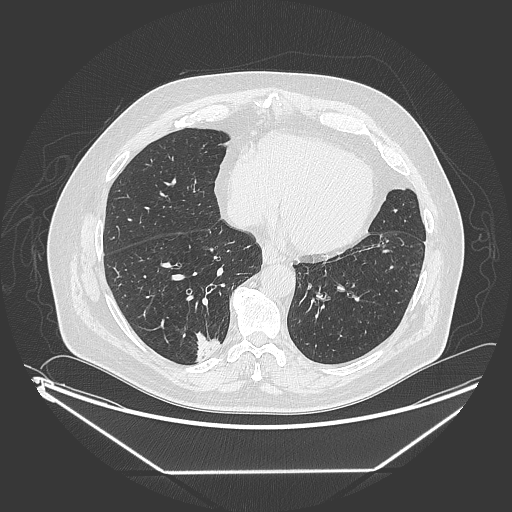

CT slice

lung tumor: 195, 331, 221, 361